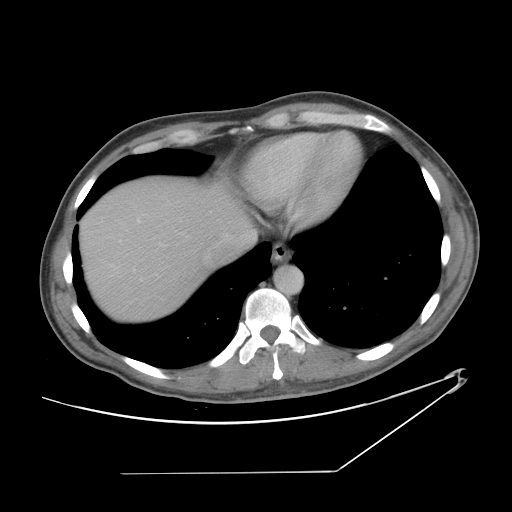 Abdomen | CT
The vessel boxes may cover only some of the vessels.
<segmentation>
  <hepatic_vessel>(left=159, top=243, right=163, bottom=245), (left=137, top=219, right=140, bottom=222), (left=254, top=234, right=254, bottom=237)</hepatic_vessel>
</segmentation>